Computed tomography | Slice 19 of 151
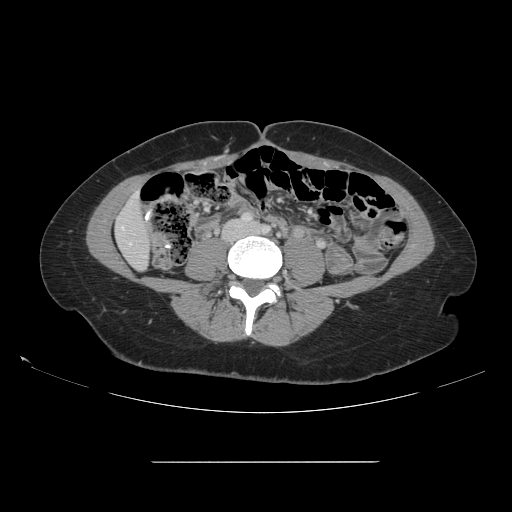 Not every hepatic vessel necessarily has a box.
* hepatic vessel: x1=121, y1=226, x2=123, y2=229